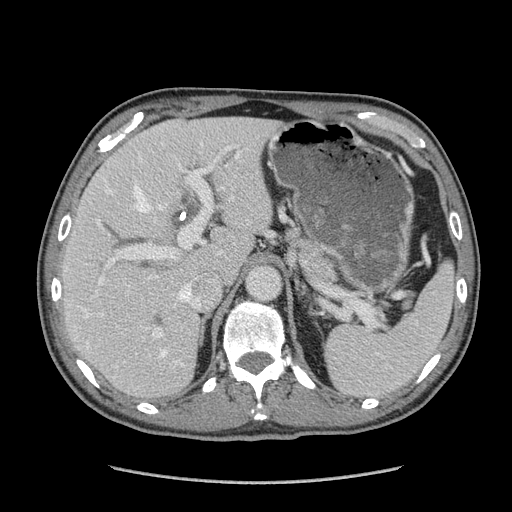
CT slice.
pancreas: [x1=292, y1=232, x2=338, y2=282]